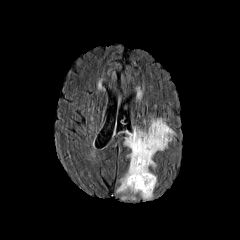
FLAIR MR image.
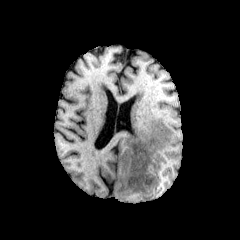
T1-weighted MRI.
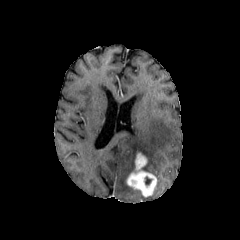
Post-contrast T1-weighted MR image of the same slice.
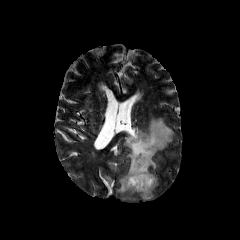
T2-weighted MRI of the same slice.
Head.
The enhancing tumor is located at region(126, 152, 156, 196). The edema lies within region(116, 117, 176, 200).